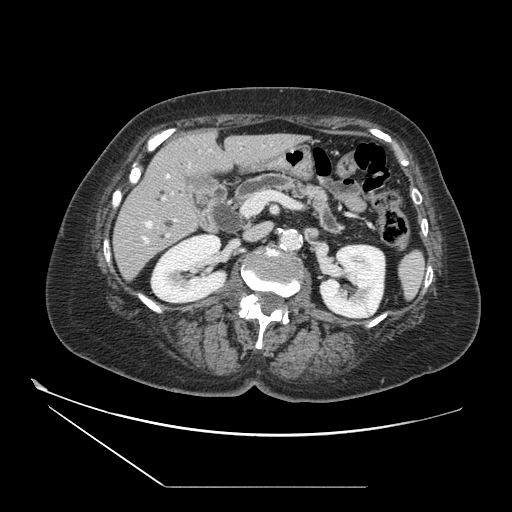

CT scan slice
Pancreas: [235,175,341,232].